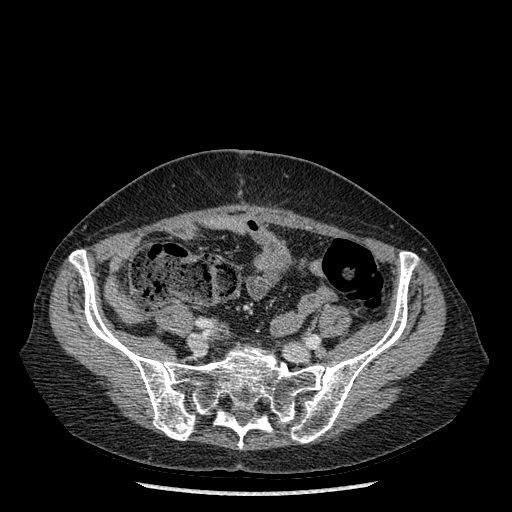 CT slice

Bone: [214, 409, 272, 448], [69, 249, 419, 443].